Image width 36 mm, Magnetic resonance 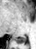

Posterior hippocampus at 15:36:26:43.